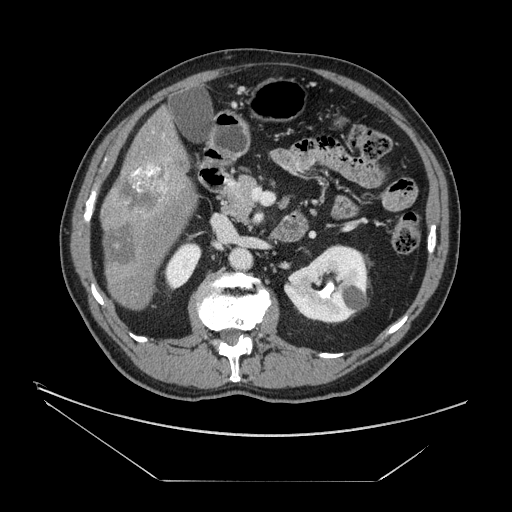 CT

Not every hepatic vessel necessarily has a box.
Liver tumor: bounding box 117:165:171:213, 107:228:136:264.